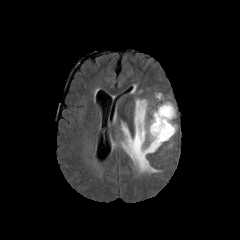
FLAIR MR image.
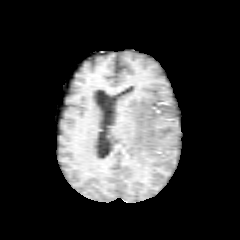
T1-weighted magnetic resonance.
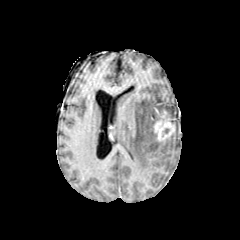
Post-contrast T1-weighted MRI.
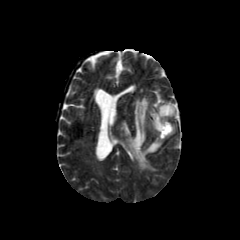
Same slice, T2-weighted MR image.
Image size 240x240.
<segmentation>
  <enhancing_tumor>[x1=153, y1=114, x2=175, y2=140]</enhancing_tumor>
  <edema>[x1=121, y1=99, x2=176, y2=172]</edema>
</segmentation>